Computed tomography | Abdomen
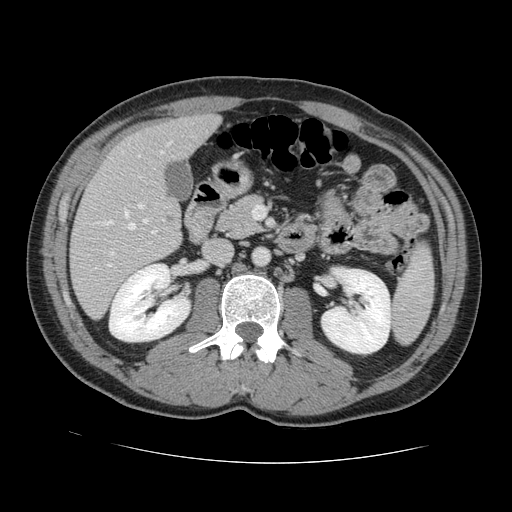 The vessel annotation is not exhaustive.
12 hepatic vessel regions are located at bbox=[138, 155, 139, 156]; bbox=[124, 210, 128, 217]; bbox=[94, 222, 100, 224]; bbox=[138, 203, 142, 208]; bbox=[107, 264, 111, 266]; bbox=[160, 151, 162, 153]; bbox=[110, 251, 113, 254]; bbox=[144, 218, 148, 222]; bbox=[166, 142, 171, 145]; bbox=[128, 222, 134, 229]; bbox=[104, 220, 112, 224]; bbox=[152, 230, 155, 233].